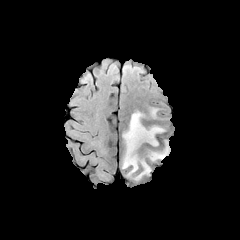
FLAIR magnetic resonance.
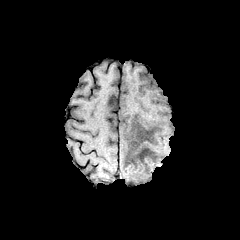
T1-weighted magnetic resonance.
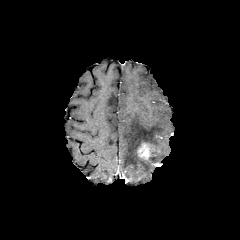
Post-contrast T1-weighted MRI of the same slice.
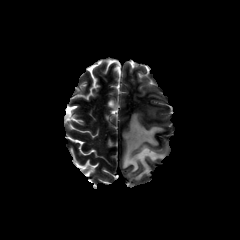
T2-weighted MRI.
Brain
The enhancing tumor appears at left=137, top=143, right=150, bottom=159. 2 edema regions appear at left=148, top=149, right=167, bottom=161; left=123, top=113, right=163, bottom=179.